Field of view 386 mm wide, 1.50 mm slice spacing | CT image | 512x512 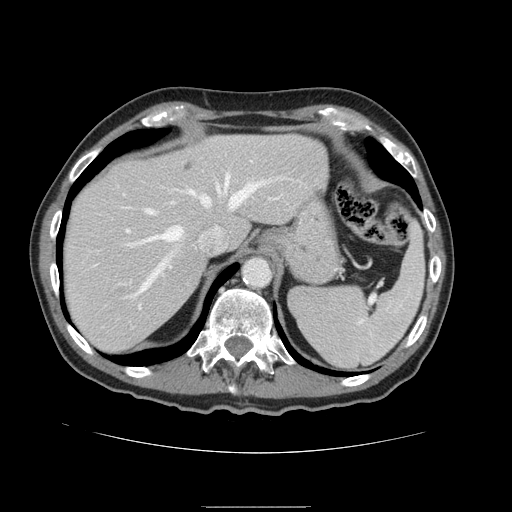
Spleen — (x1=288, y1=223, x2=424, y2=369).